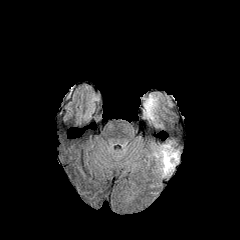
FLAIR MRI.
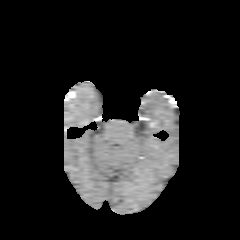
T1-weighted MRI of the same slice.
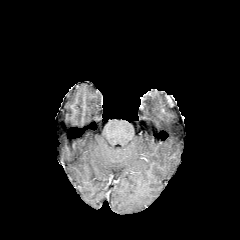
Post-contrast T1-weighted magnetic resonance.
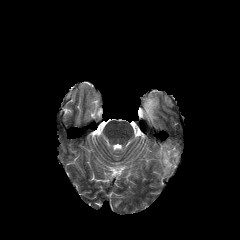
Same slice, T2-weighted MR.
Brain
Edema: bounding box [151, 140, 180, 178], [143, 92, 162, 126].